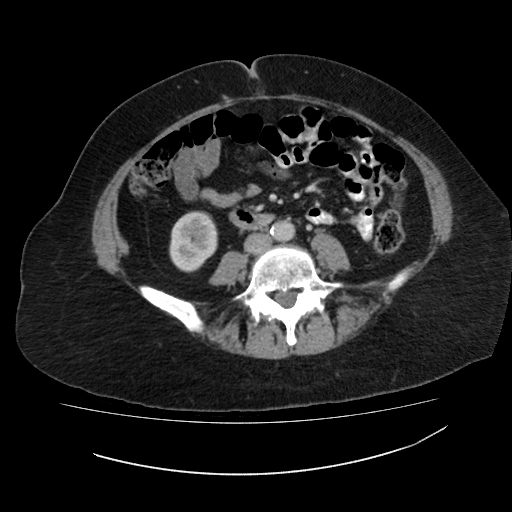 CT image. Kidney: {"x1": 170, "y1": 212, "x2": 216, "y2": 271}.